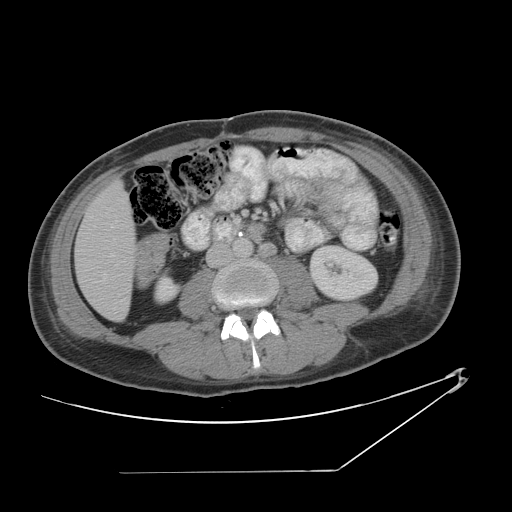

Computed tomography.

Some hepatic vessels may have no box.
3 hepatic vessel regions are located at box=[111, 254, 114, 256]; box=[110, 224, 113, 227]; box=[104, 272, 106, 274].